Slice index 99 | Field of view 240x240 mm
FLAIR MRI.
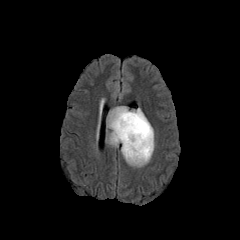
T1-weighted magnetic resonance.
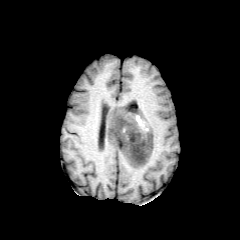
Post-contrast T1-weighted MR.
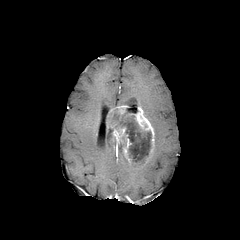
T2-weighted MR.
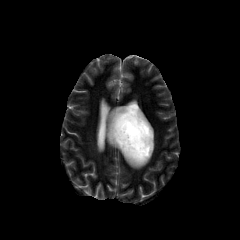
3 enhancing tumor regions are located at (134, 107, 154, 155), (107, 120, 131, 161), (109, 106, 126, 114). The edema appears at (120, 141, 155, 168). 2 non-enhancing tumor core regions are located at (118, 137, 125, 151), (106, 108, 151, 164).